512x512; CT scan slice 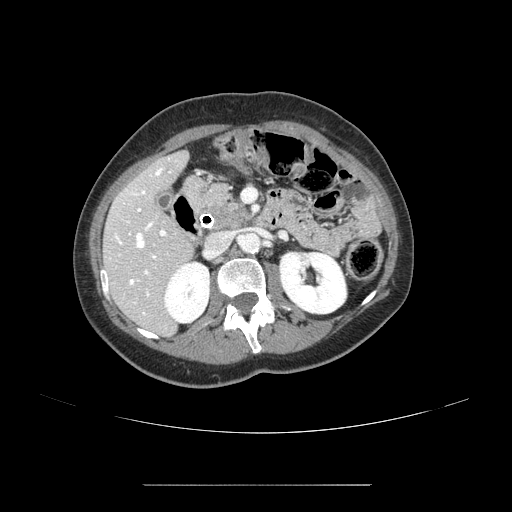

<segmentation>
  <pancreas>x1=184, y1=177, x2=252, y2=233</pancreas>
  <pancreatic_tumor>x1=205, y1=204, x2=237, y2=227</pancreatic_tumor>
</segmentation>